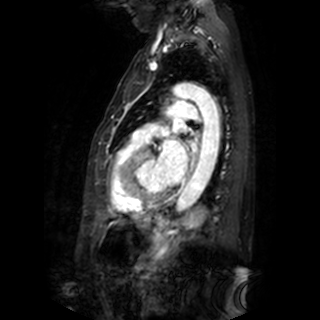

MR image.
left_atrium:
  - (158, 140, 187, 184)
  - (191, 142, 197, 151)
  - (173, 119, 183, 132)